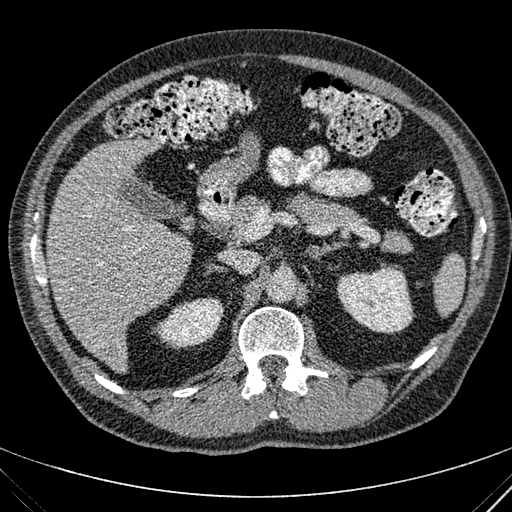 Computed tomography, Abdomen

{"hepatic_lesion": ["(98, 336, 118, 358)"], "kidney": ["(158, 298, 223, 346)", "(337, 267, 412, 332)"], "liver": ["(46, 140, 190, 371)"]}